Field of view 240 mm wide, 1.00 mm slice spacing.
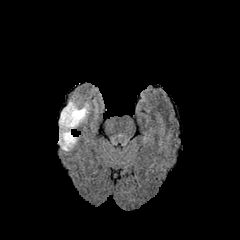
FLAIR MR image.
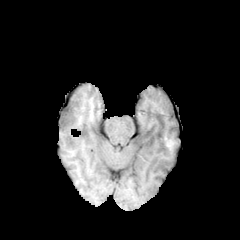
T1-weighted MR of the same slice.
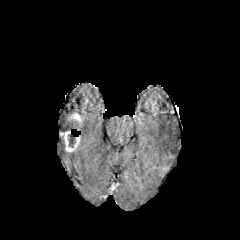
Post-contrast T1-weighted magnetic resonance of the same slice.
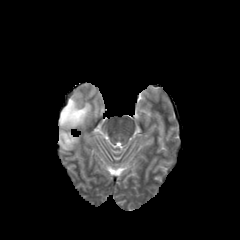
Same slice, T2-weighted MR.
3 edema regions appear at 69, 98, 92, 122; 58, 133, 66, 150; 59, 107, 80, 132. 2 non-enhancing tumor core regions appear at 67, 134, 76, 148; 61, 101, 80, 124. 2 enhancing tumor regions appear at 60, 131, 79, 152; 67, 113, 83, 122.